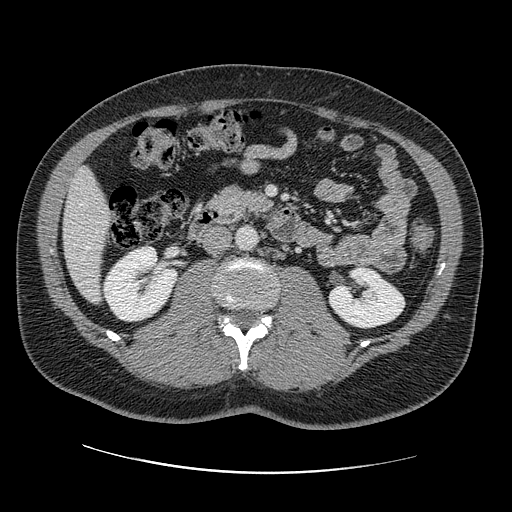 CT scan slice

Segmented structures:
* pancreas: [208, 183, 250, 224]